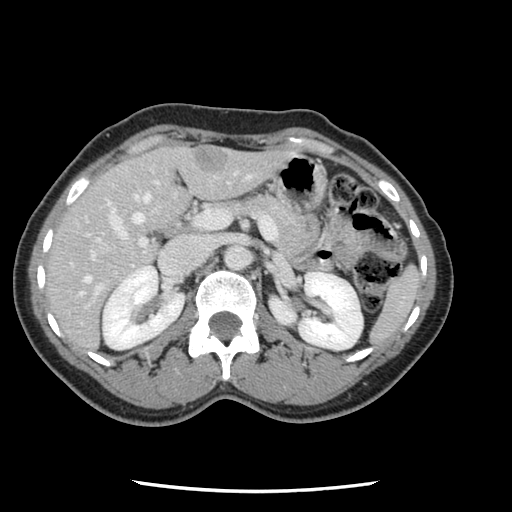

512x512, Abdomen, CT

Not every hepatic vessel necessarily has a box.
Liver tumor at [194,152,229,172].
Hepatic vessel at [94,285,101,293], [97,238,99,240], [246,175,248,177], [91,252,94,257], [155,181,156,182], [108,202,126,237], [134,192,149,200], [138,238,145,245], [80,292,82,294], [84,276,90,281], [132,213,142,222].